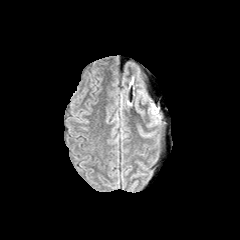
FLAIR magnetic resonance.
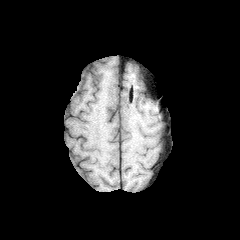
T1-weighted MRI.
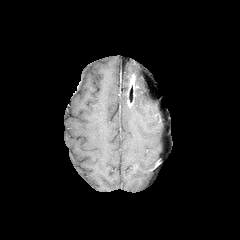
Same slice, post-contrast T1-weighted MR image.
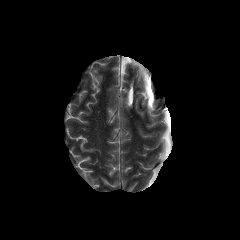
T2-weighted MR image.
Image size 240x240
The edema appears at box=[127, 77, 149, 104].